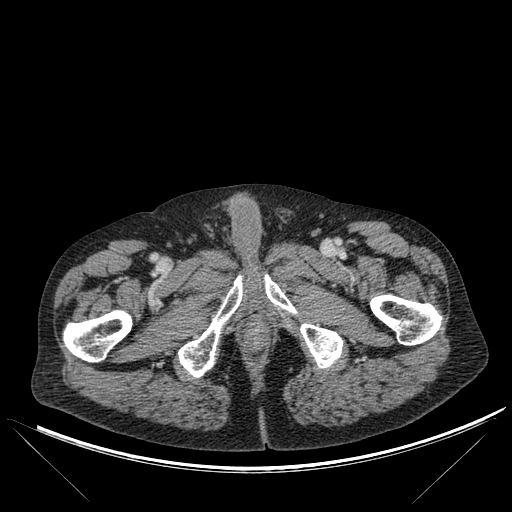 CT image.
{"bone": ["x1=370, y1=294, x2=441, y2=345", "x1=178, y1=276, x2=242, y2=377", "x1=63, y1=310, x2=131, y2=362", "x1=300, y1=323, x2=342, y2=368", "x1=264, y1=275, x2=296, y2=314"]}